Image size 512x512. CT slice. Abdomen. Slice 428 of 845.
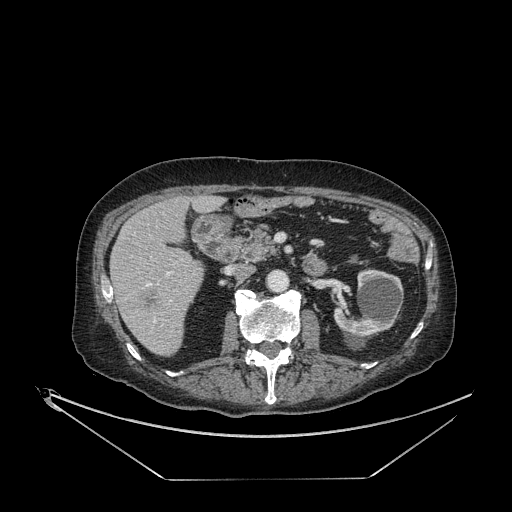
2 liver lesion regions appear at rect(122, 242, 132, 252); rect(140, 289, 158, 312). The liver is bounded by rect(110, 195, 223, 355). 2 kidney regions are bounded by rect(358, 270, 402, 291); rect(321, 279, 393, 336).